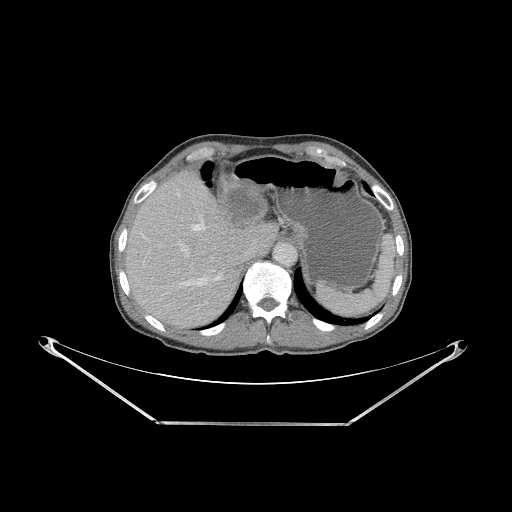 CT slice.
The hepatic lesion is located at left=226, top=188, right=258, bottom=228. 11 bone regions appear at left=134, top=185, right=153, bottom=202; left=313, top=319, right=333, bottom=330; left=119, top=272, right=129, bottom=294; left=393, top=275, right=401, bottom=295; left=373, top=187, right=393, bottom=209; left=119, top=229, right=126, bottom=250; left=146, top=315, right=164, bottom=330; left=244, top=262, right=290, bottom=322; left=396, top=235, right=403, bottom=254; left=365, top=314, right=382, bottom=328; left=201, top=324, right=224, bottom=335. The liver appears at left=126, top=170, right=277, bottom=327. 2 lung regions are bounded by left=211, top=287, right=242, bottom=325; left=294, top=271, right=370, bottom=325.